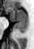 MR image

posterior hippocampus: 12, 21, 27, 32 | anterior hippocampus: 7, 7, 27, 20